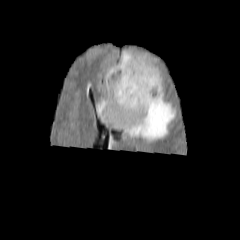
FLAIR MRI.
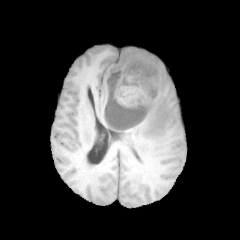
T1-weighted MR image.
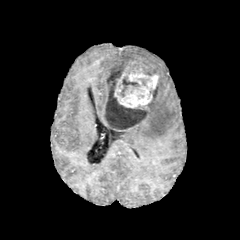
Post-contrast T1-weighted MR of the same slice.
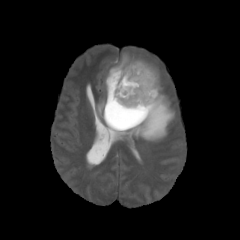
T2-weighted MR image.
Brain; Image size 240x240
Findings:
- enhancing tumor: (114,66,158,108)
- edema: (99,81,176,142), (124,51,159,73)
- non-enhancing tumor core: (104,55,159,129), (120,75,140,96)